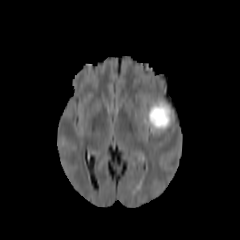
FLAIR MR.
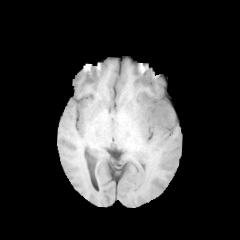
T1-weighted magnetic resonance of the same slice.
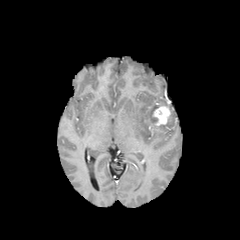
Post-contrast T1-weighted MR.
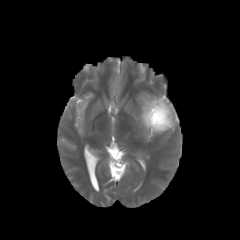
T2-weighted MR.
Brain
Enhancing tumor: bounding box left=152, top=104, right=171, bottom=126.
Edema: bounding box left=139, top=97, right=177, bottom=140.